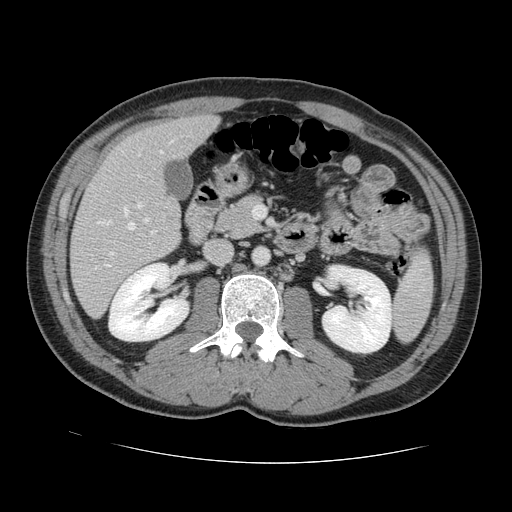 CT; 512x512
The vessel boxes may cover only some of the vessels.
14 hepatic vessel regions are located at [170, 140, 173, 142], [149, 243, 152, 247], [162, 213, 163, 215], [138, 153, 139, 155], [95, 220, 111, 224], [137, 175, 139, 176], [159, 151, 162, 153], [127, 222, 134, 229], [150, 231, 155, 233], [105, 264, 109, 266], [109, 252, 112, 256], [137, 203, 141, 207], [145, 218, 148, 221], [124, 207, 128, 216].